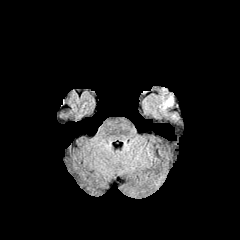
FLAIR magnetic resonance.
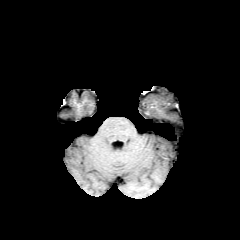
Same slice, T1-weighted MR image.
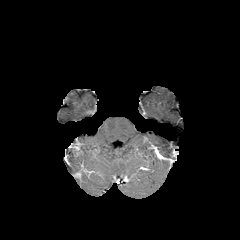
Post-contrast T1-weighted MR image.
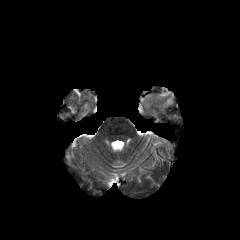
T2-weighted MR image.
Image size 240x240
Annotated regions:
* edema: [154, 90, 173, 112]